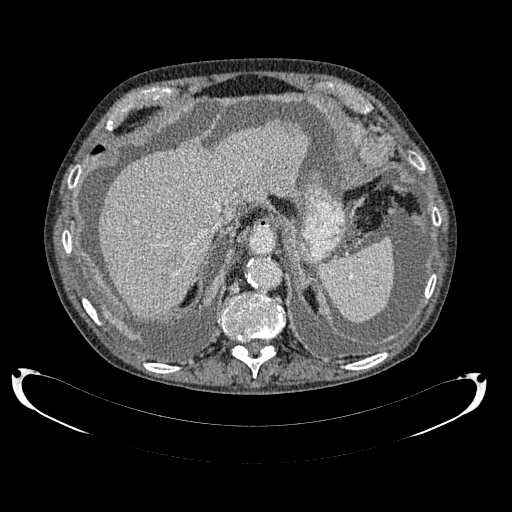

CT scan slice. Liver. Image size 512x512. Segmented structures:
* liver: (98, 118, 309, 321)